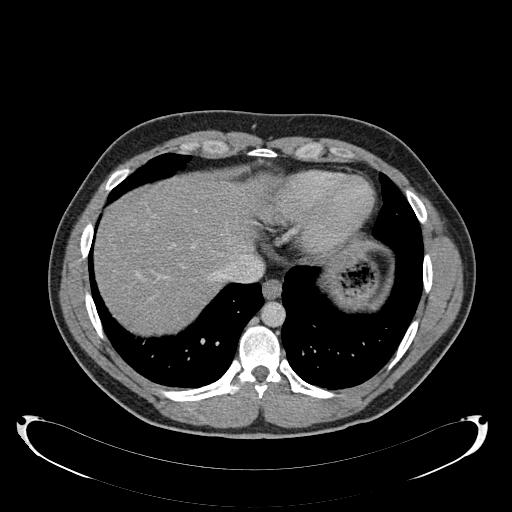
CT
Annotated regions:
* liver: <box>95,177,270,333</box>